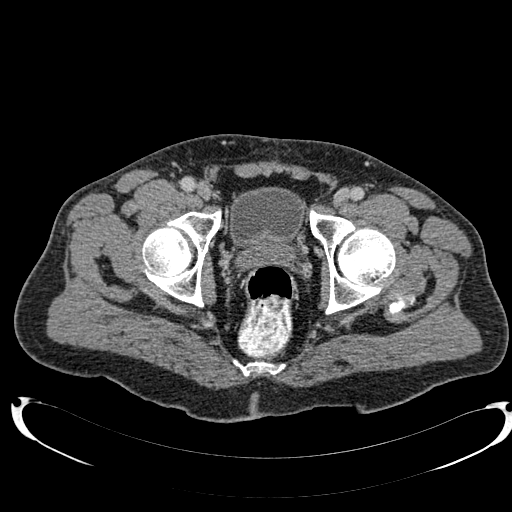
Computed tomography. 512x512.
The urinary bladder lies within 229,187,304,252.